FLAIR MR image.
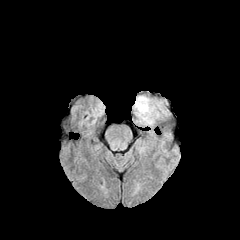
T1-weighted MR image.
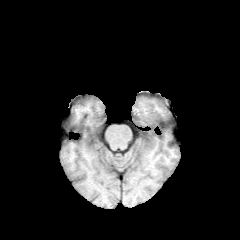
Post-contrast T1-weighted magnetic resonance.
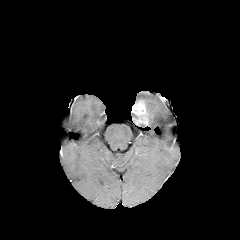
T2-weighted MR.
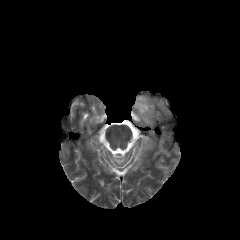
Brain
Findings:
• enhancing tumor: left=133, top=102, right=145, bottom=115; left=136, top=117, right=147, bottom=125
• non-enhancing tumor core: left=137, top=99, right=152, bottom=124
• edema: left=137, top=141, right=148, bottom=153; left=135, top=95, right=169, bottom=127